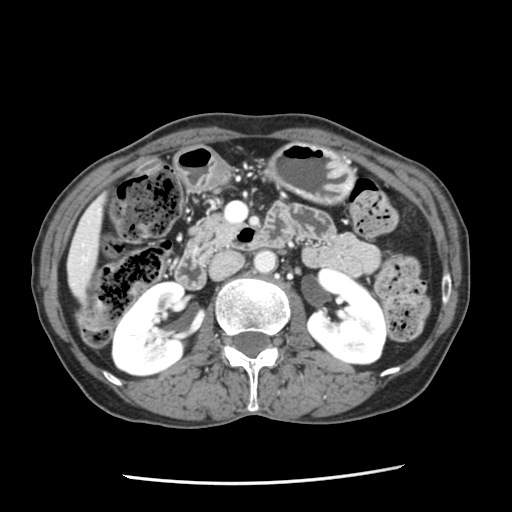 512x512 px. CT image. - pancreas: {"x1": 193, "y1": 211, "x2": 243, "y2": 258}